Abdomen, Computed tomography 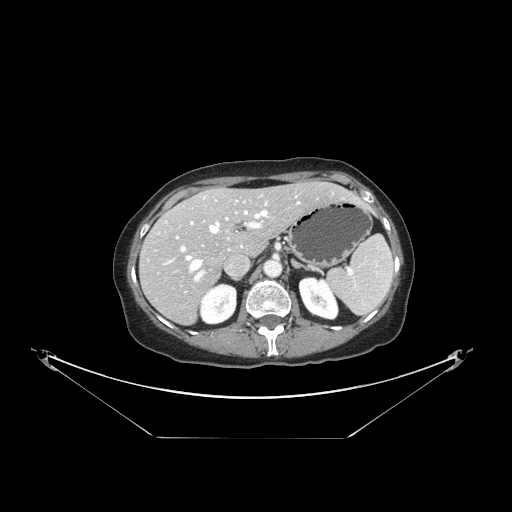
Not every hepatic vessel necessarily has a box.
Findings:
- hepatic vessel: (x1=250, y1=223, x2=258, y2=227), (x1=210, y1=223, x2=218, y2=232), (x1=181, y1=247, x2=184, y2=250), (x1=256, y1=211, x2=266, y2=217), (x1=195, y1=273, x2=200, y2=278)